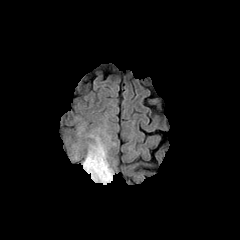
FLAIR magnetic resonance.
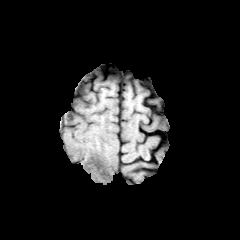
T1-weighted MR.
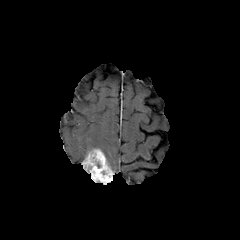
Post-contrast T1-weighted MRI.
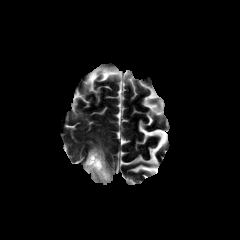
T2-weighted MRI.
240x240; Head
Annotated regions:
* edema: (x1=71, y1=141, x2=83, y2=161), (x1=77, y1=124, x2=85, y2=136), (x1=82, y1=125, x2=116, y2=173)
* enhancing tumor: (x1=82, y1=148, x2=113, y2=184)